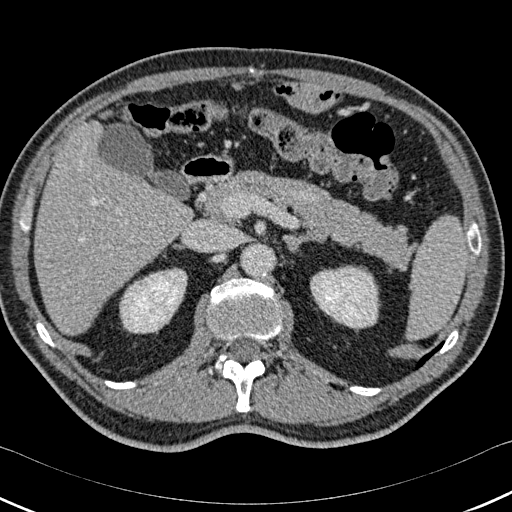

CT image
bone: x1=208 y1=278 x2=281 y2=340, x1=215 y1=355 x2=264 y2=411, x1=350 y1=387 x2=379 y2=395, x1=105 y1=381 x2=134 y2=388, x1=468 y1=224 x2=480 y2=252, x1=440 y1=331 x2=457 y2=353, x1=37 y1=323 x2=53 y2=346 | kidney: x1=311 y1=268 x2=377 y2=327, x1=120 y1=269 x2=186 y2=332 | liver: x1=34 y1=123 x2=193 y2=333 | lung: x1=408 y1=341 x2=444 y2=370